Slice index 37
FLAIR MR.
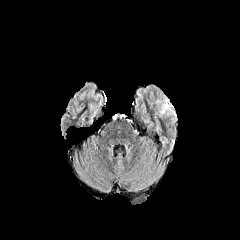
T1-weighted MR.
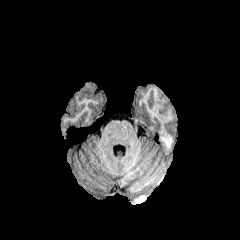
Post-contrast T1-weighted MR image.
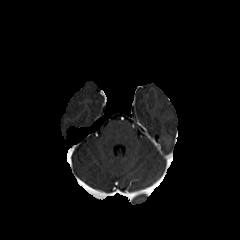
T2-weighted MR.
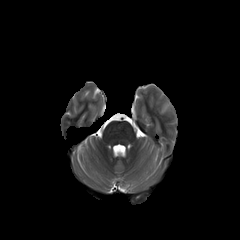
Edema = [153, 89, 176, 120].